FLAIR MR image.
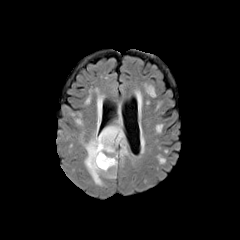
T1-weighted MR image.
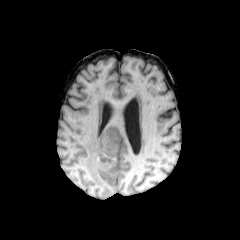
Post-contrast T1-weighted MR.
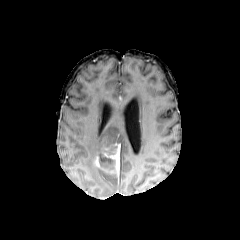
T2-weighted MRI.
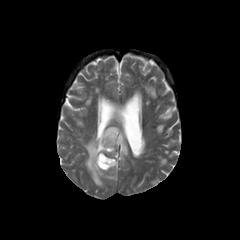
Head, Image size 240x240
edema:
  - region(81, 104, 128, 185)
non-enhancing_tumor_core:
  - region(97, 143, 117, 169)
enhancing_tumor:
  - region(94, 143, 120, 176)